CT, Abdomen

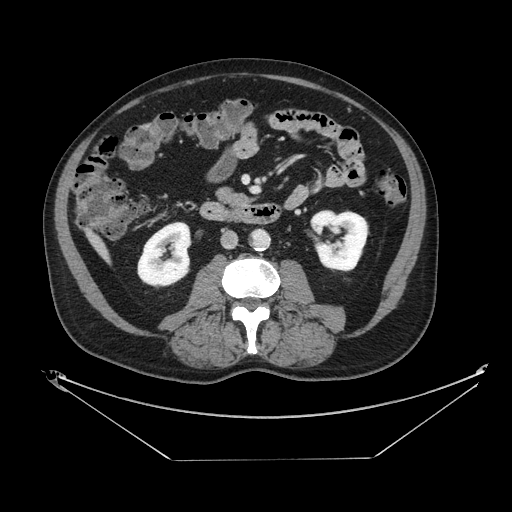
Annotated regions:
• pancreas: 217,187,254,206